CT scan slice, Slice 101 of 142
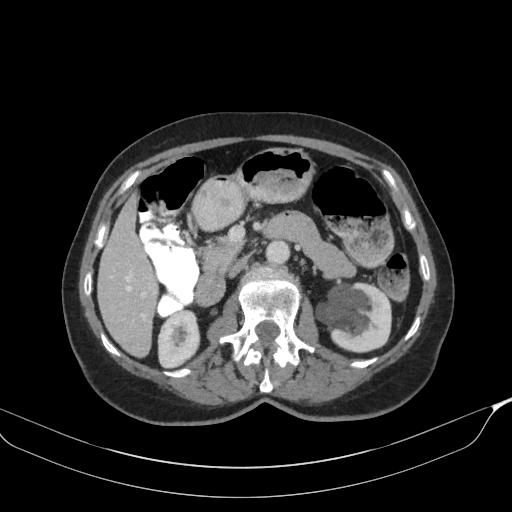 The pancreas is located at [x1=201, y1=240, x2=241, y2=274].